FLAIR MR image.
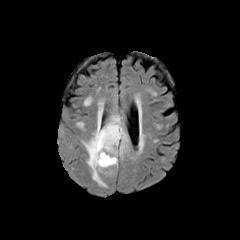
T1-weighted MR image.
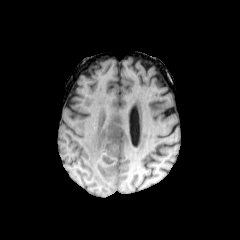
Post-contrast T1-weighted MR image.
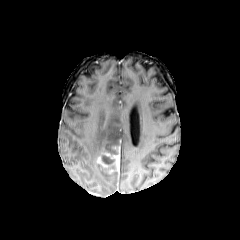
T2-weighted MR.
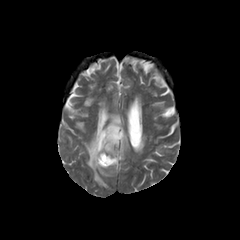
240x240.
<segmentation>
  <enhancing_tumor>{"x1": 95, "y1": 146, "x2": 120, "y2": 174}</enhancing_tumor>
  <edema>{"x1": 81, "y1": 103, "x2": 129, "y2": 187}</edema>
  <non-enhancing_tumor_core>{"x1": 96, "y1": 143, "x2": 120, "y2": 168}</non-enhancing_tumor_core>
</segmentation>